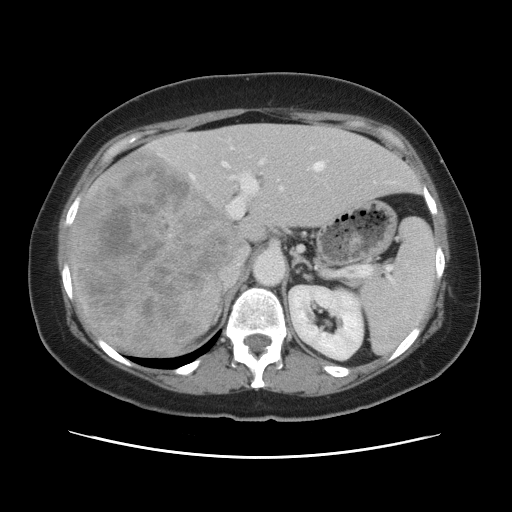

CT image

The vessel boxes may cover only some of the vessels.
Findings:
* hepatic vessel: l=222, t=249, r=246, b=286; l=229, t=140, r=232, b=149; l=314, t=162, r=323, b=170; l=389, t=182, r=393, b=183; l=259, t=160, r=263, b=164; l=226, t=174, r=257, b=218; l=299, t=247, r=301, b=251; l=374, t=182, r=376, b=183; l=310, t=148, r=312, b=149; l=280, t=187, r=282, b=190; l=222, t=162, r=227, b=166
* liver tumor: l=74, t=149, r=238, b=353